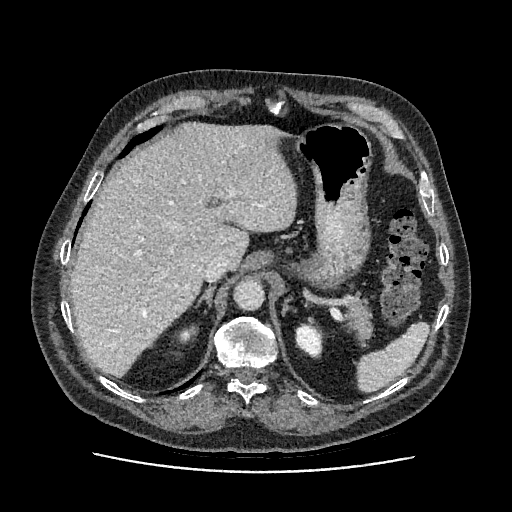
Image size 512x512. Computed tomography. Liver.

Segmented structures:
• liver: (72,122,295,376)
• kidney: (297,326,320,354)